CT | Field of view 377 mm wide, 1.50 mm slice spacing | Image size 512x512 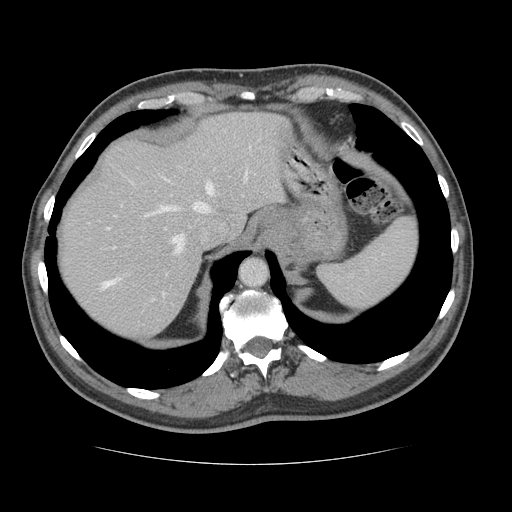

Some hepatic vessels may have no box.
Hepatic vessel at (left=172, top=235, right=184, bottom=251), (left=144, top=214, right=147, bottom=216), (left=113, top=246, right=114, bottom=248), (left=162, top=293, right=164, bottom=296), (left=106, top=227, right=109, bottom=229), (left=193, top=202, right=209, bottom=211), (left=130, top=181, right=132, bottom=183), (left=206, top=183, right=213, bottom=195), (left=158, top=205, right=175, bottom=211), (left=100, top=279, right=117, bottom=288), (left=244, top=173, right=246, bottom=181), (left=163, top=177, right=168, bottom=180).